FLAIR magnetic resonance.
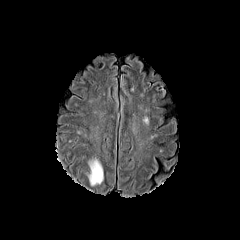
T1-weighted MR.
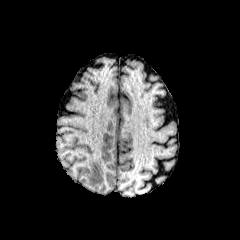
Post-contrast T1-weighted MR.
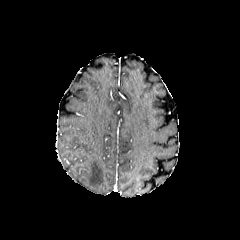
T2-weighted MRI.
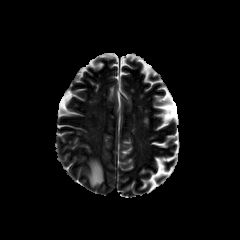
Head
<segmentation>
  <edema>[x1=89, y1=160, x2=102, y2=185]</edema>
</segmentation>